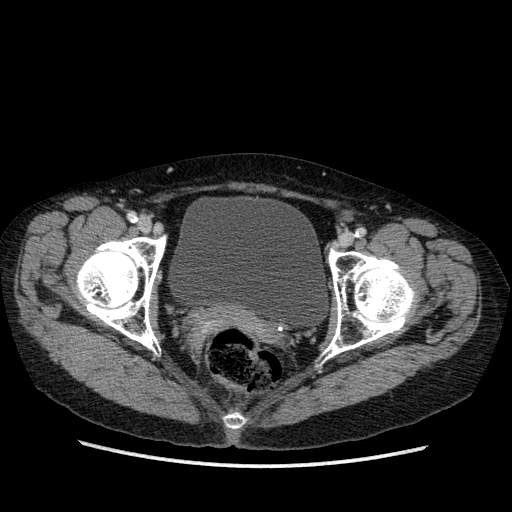
CT image. <segmentation>
  <urinary_bladder>168:196:329:327</urinary_bladder>
</segmentation>